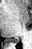
Magnetic resonance
posterior hippocampus: <box>9,38,18,43</box>